Brain | Slice index 91
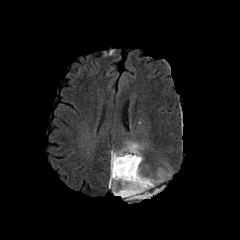
FLAIR MR image.
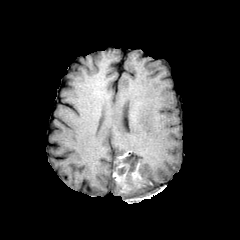
T1-weighted MRI.
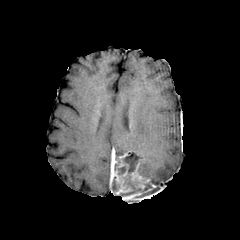
Post-contrast T1-weighted MR image.
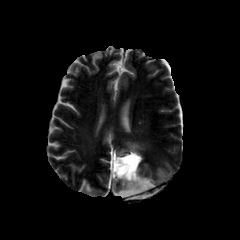
T2-weighted magnetic resonance.
enhancing tumor: 138,180,149,189; 112,187,132,194; 109,152,119,185; 123,191,141,199 | non-enhancing tumor core: 113,152,153,198 | edema: 138,163,165,185; 116,142,144,162